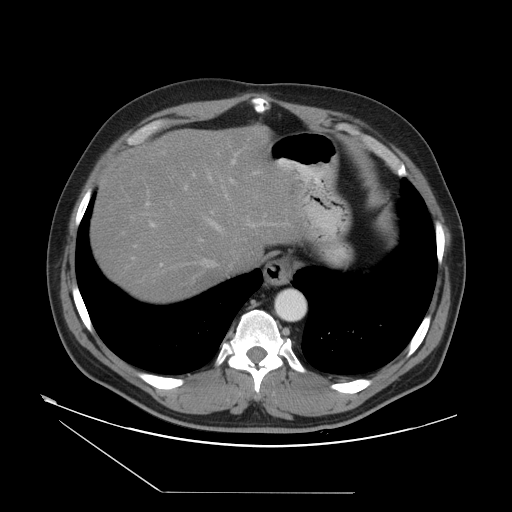
CT scan slice
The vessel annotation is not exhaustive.
15 hepatic vessel regions appear at 231:153:237:164, 208:221:220:230, 149:222:154:227, 159:264:161:266, 145:203:148:206, 207:175:211:181, 184:187:186:189, 229:179:233:182, 201:260:213:266, 199:239:201:241, 225:194:226:197, 192:175:194:176, 181:265:184:265, 253:172:256:174, 246:222:253:227.